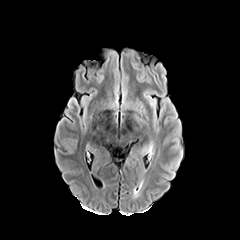
FLAIR MRI.
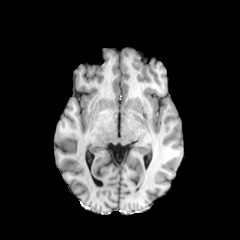
Same slice, T1-weighted MRI.
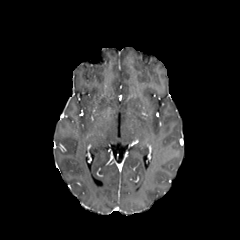
Post-contrast T1-weighted MR.
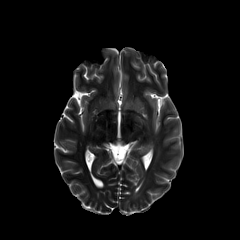
T2-weighted MR.
240x240. Head.
Edema: bounding box rect(137, 146, 148, 154); rect(144, 93, 157, 131); rect(120, 83, 145, 130).